FLAIR magnetic resonance.
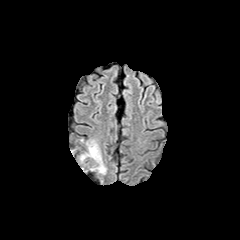
T1-weighted MRI.
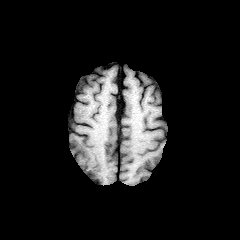
Post-contrast T1-weighted MR image.
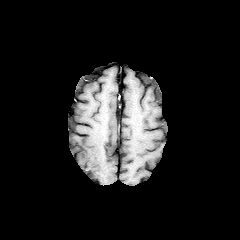
T2-weighted MR image.
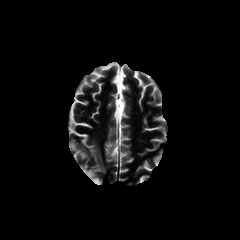
Edema = (left=70, top=139, right=106, bottom=174).